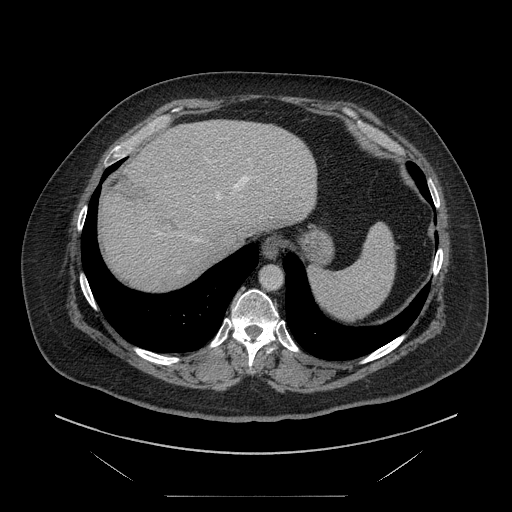 Computed tomography | Image size 512x512 | Abdomen
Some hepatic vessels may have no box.
hepatic vessel: bbox=[171, 232, 203, 242]; bbox=[227, 172, 258, 198]; bbox=[250, 162, 251, 167]; bbox=[215, 191, 222, 200] | liver tumor: bbox=[113, 176, 145, 203]